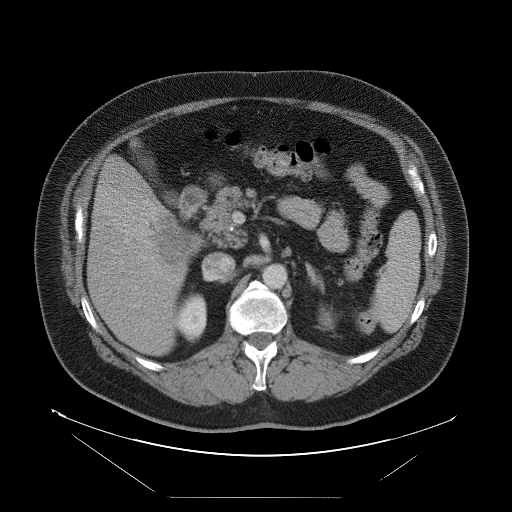
CT scan slice, Image size 512x512, Abdomen

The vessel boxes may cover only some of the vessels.
The liver tumor is at (158,216,198,269). 13 hepatic vessel regions are bounded by (159,272,161,274), (151,258,153,260), (130,234,132,236), (135,287,136,288), (125,238,129,242), (142,219,147,224), (143,256,145,258), (139,301,141,303), (117,221,128,232), (149,231,152,233), (179,321,181,325), (152,218,156,220), (134,304,138,306).